CT | Field of view 387x387 mm | Liver
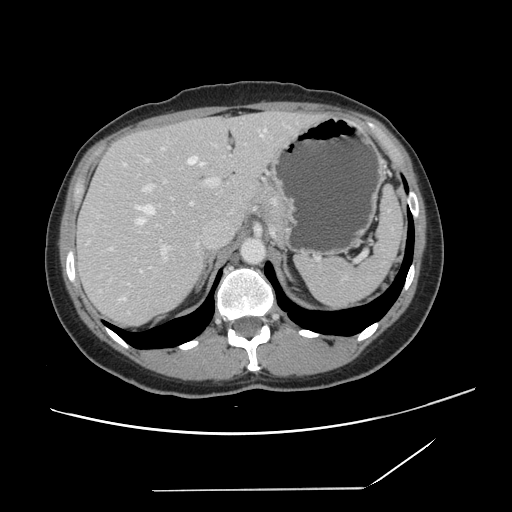

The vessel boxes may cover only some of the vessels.
Principal 15 of 18 hepatic vessel regions — [205, 178, 218, 186], [146, 159, 149, 161], [200, 163, 204, 165], [161, 147, 164, 150], [161, 245, 169, 258], [123, 163, 125, 165], [142, 184, 153, 191], [136, 204, 154, 214], [260, 134, 263, 136], [119, 297, 125, 299], [137, 219, 144, 224], [190, 202, 192, 204], [188, 156, 197, 164], [87, 241, 89, 243], [109, 247, 111, 250].